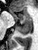 MRI slice

Annotated regions:
- anterior hippocampus: x1=19 y1=11 x2=31 y2=22, x1=10 y1=11 x2=17 y2=21
- posterior hippocampus: x1=16 y1=23 x2=31 y2=34